Image size 512x512, Chest, CT

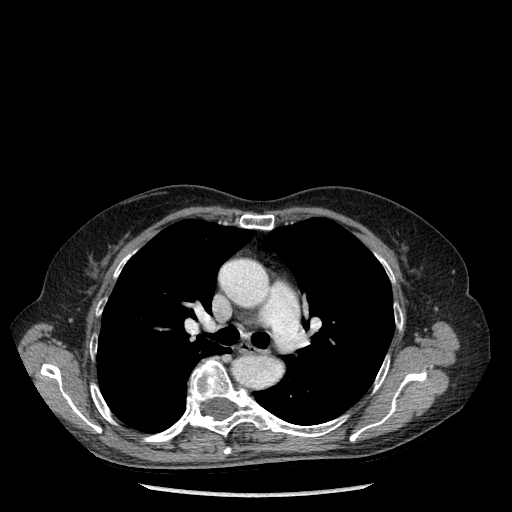
Annotated regions:
- lung: rect(97, 219, 254, 432); rect(251, 332, 269, 348); rect(254, 217, 394, 425)
- bone: rect(376, 254, 394, 282); rect(350, 371, 426, 441); rect(239, 213, 274, 229); rect(96, 299, 105, 315); rect(143, 357, 347, 442); rect(40, 363, 101, 432); rect(90, 383, 115, 424); rect(90, 336, 96, 357); rect(394, 303, 403, 329); rect(373, 356, 389, 392); rect(114, 254, 130, 277)